Head, Field of view 240 mm wide, 1.00 mm slice spacing
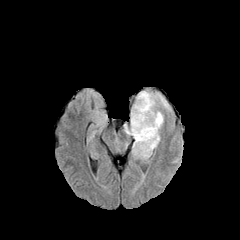
FLAIR magnetic resonance.
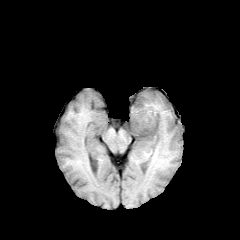
T1-weighted MR of the same slice.
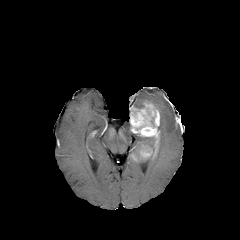
Post-contrast T1-weighted MR of the same slice.
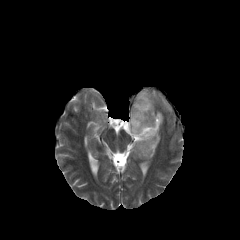
T2-weighted magnetic resonance.
2 enhancing tumor regions appear at x1=140, y1=145, x2=152, y2=158; x1=129, y1=103, x2=159, y2=136. 2 non-enhancing tumor core regions appear at x1=133, y1=100, x2=152, y2=109; x1=135, y1=143, x2=154, y2=154. 3 edema regions are located at x1=158, y1=110, x2=164, y2=130; x1=134, y1=89, x2=172, y2=113; x1=123, y1=123, x2=160, y2=162.